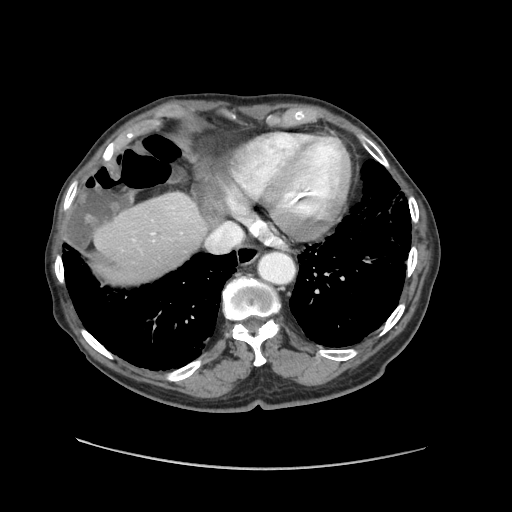

CT slice | 512x512
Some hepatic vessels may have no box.
liver_tumor:
  - left=203, top=204, right=224, bottom=219